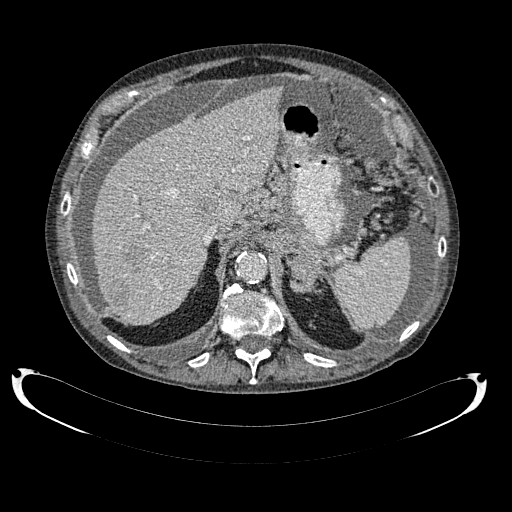 Computed tomography
Segmented structures:
- liver: x1=91 y1=87 x2=282 y2=324
- liver lesion: x1=123 y1=241 x2=141 y2=266, x1=191 y1=195 x2=210 y2=219, x1=110 y1=283 x2=128 y2=304